512x512. CT scan slice. Slice index 88.

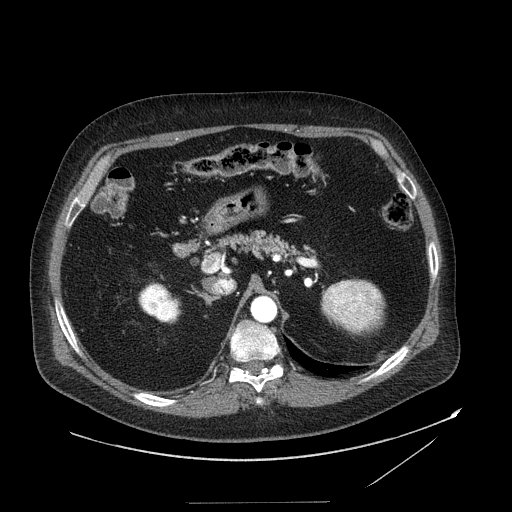
Pancreas — x1=215 y1=229 x2=317 y2=266.